Computed tomography; Slice 216/333; Liver
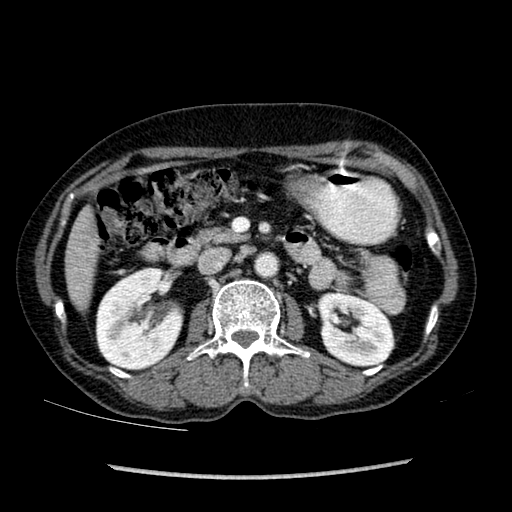

Liver — x1=65 y1=210 x2=96 y2=307.
Kidney — x1=97 y1=268 x2=181 y2=368, x1=320 y1=294 x2=392 y2=364.